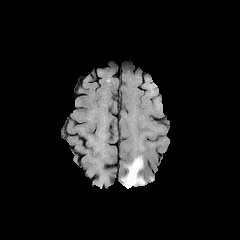
FLAIR MR image.
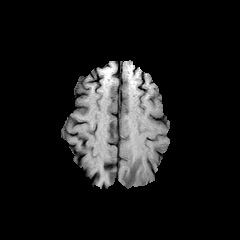
T1-weighted MR of the same slice.
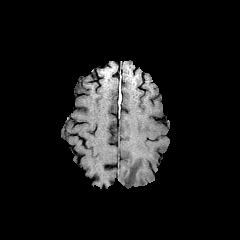
Post-contrast T1-weighted MR image.
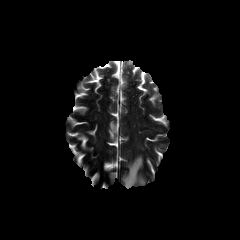
T2-weighted MRI of the same slice.
The edema lies within box(122, 157, 144, 188).